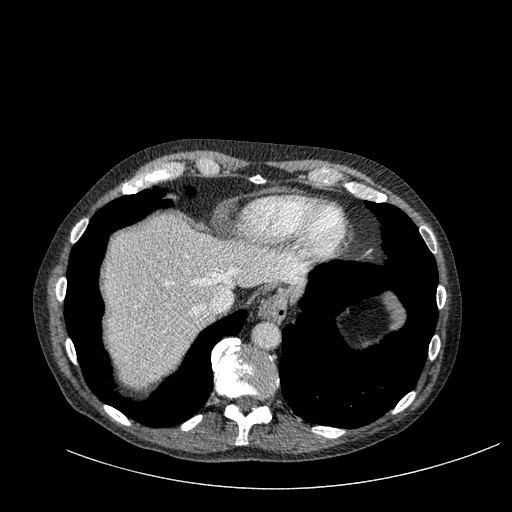 CT image
liver:
  - (104,214,306,386)